FLAIR MR image.
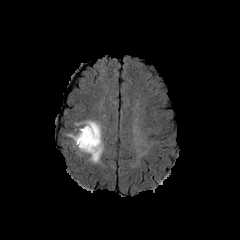
T1-weighted MR.
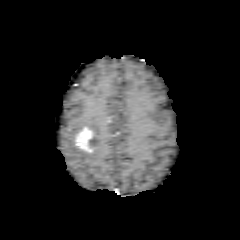
Post-contrast T1-weighted MR.
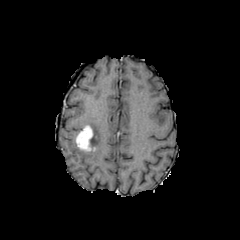
T2-weighted magnetic resonance.
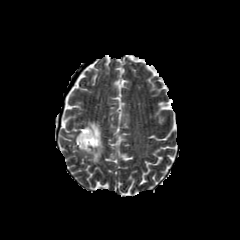
Head
Enhancing tumor: bounding box 75, 124, 96, 151.
Edema: bounding box 81, 120, 103, 162; 68, 128, 81, 141.